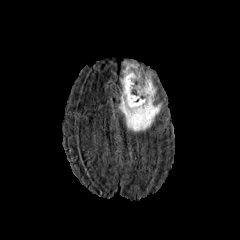
FLAIR MRI.
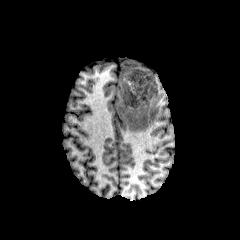
T1-weighted MRI.
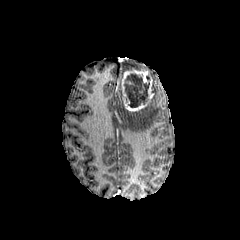
Post-contrast T1-weighted MR image.
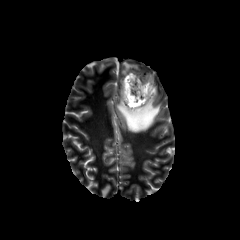
T2-weighted magnetic resonance.
240x240 px | Head
enhancing_tumor:
  - 121 68 154 111
edema:
  - 118 88 161 132
  - 123 62 138 70
non-enhancing_tumor_core:
  - 124 74 149 107